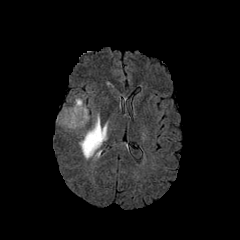
FLAIR magnetic resonance.
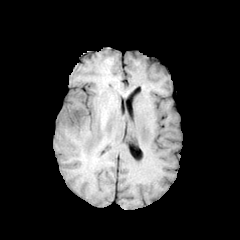
Same slice, T1-weighted magnetic resonance.
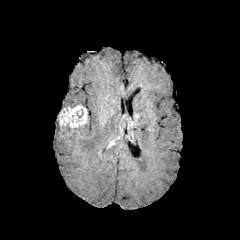
Post-contrast T1-weighted MRI.
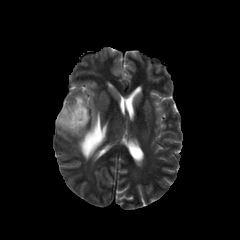
T2-weighted magnetic resonance.
Head
enhancing tumor: region(82, 126, 94, 138); region(58, 106, 88, 128) | edema: region(78, 112, 108, 160); region(72, 95, 83, 106) | non-enhancing tumor core: region(77, 118, 92, 136)